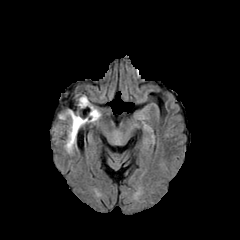
FLAIR MRI.
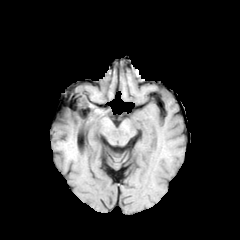
T1-weighted magnetic resonance.
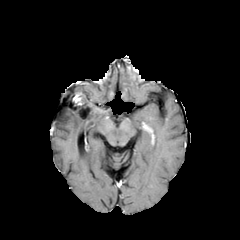
Post-contrast T1-weighted magnetic resonance.
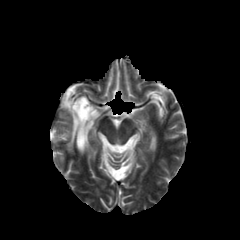
Same slice, T2-weighted MR.
240x240 px, Head
edema:
  - (x1=55, y1=97, x2=100, y2=151)
non-enhancing_tumor_core:
  - (x1=72, y1=112, x2=85, y2=126)
  - (x1=78, y1=95, x2=86, y2=110)
enhancing_tumor:
  - (x1=76, y1=96, x2=83, y2=105)